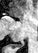
38x53, MR
{
  "posterior_hippocampus": [
    "<box>11,43,23,48</box>"
  ]
}